Slice 90 of 94, CT image, Field of view 400x400 mm

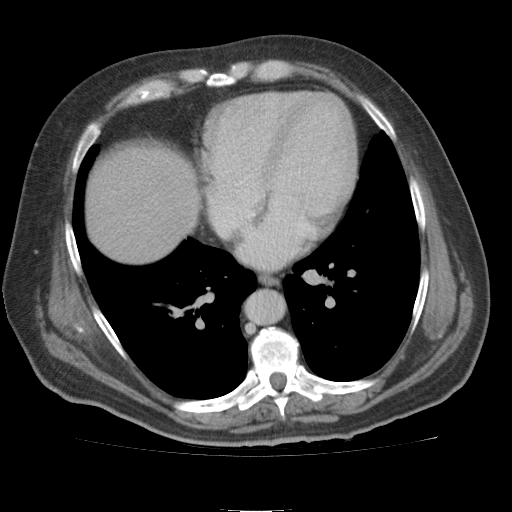 <segmentation>
  <liver><bbox>88, 136, 197, 261</bbox></liver>
</segmentation>